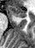
MRI
<segmentation>
  <anterior_hippocampus>(x1=8, y1=5, x2=27, y2=18)</anterior_hippocampus>
</segmentation>